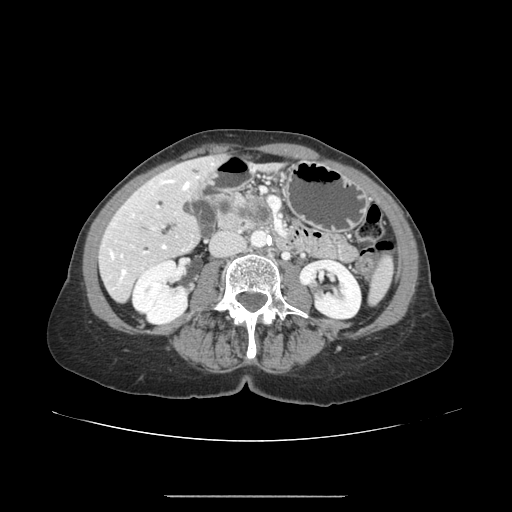 512x512, Computed tomography, Abdomen
<segmentation>
  <pancreatic_tumor>(left=241, top=200, right=269, bottom=221)</pancreatic_tumor>
  <pancreas>(left=241, top=195, right=274, bottom=226)</pancreas>
</segmentation>